Field of view 240x240 mm, Head, Slice 105/155, 240x240 px
FLAIR MR image.
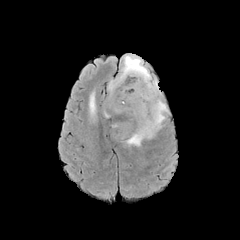
T1-weighted MRI.
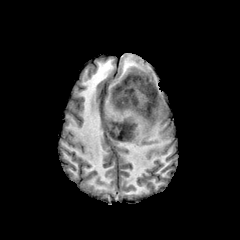
Post-contrast T1-weighted MR.
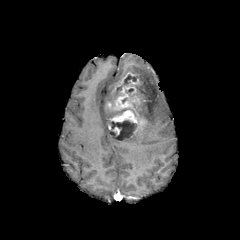
T2-weighted magnetic resonance.
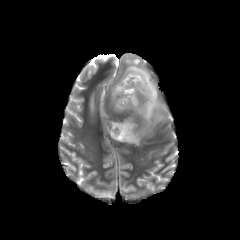
<segmentation>
  <non-enhancing_tumor_core>x1=109, y1=74, x2=140, y2=106; x1=120, y1=108, x2=137, y2=116; x1=109, y1=120, x2=137, y2=141; x1=125, y1=88, x2=144, y2=107</non-enhancing_tumor_core>
  <edema>x1=89, y1=92, x2=96, y2=115; x1=108, y1=53, x2=168, y2=146</edema>
  <enhancing_tumor>x1=110, y1=110, x2=139, y2=132; x1=108, y1=84, x2=139, y2=110</enhancing_tumor>
</segmentation>